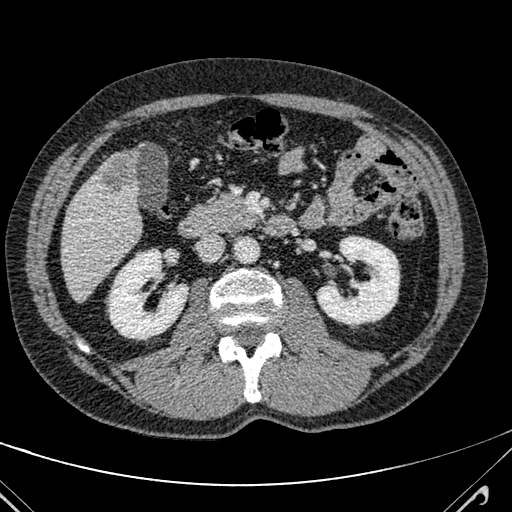

Liver, CT slice
{
  "hepatic_lesion": [
    "103,151,136,190"
  ],
  "liver": [
    "62,153,139,301"
  ]
}